Computed tomography. Slice index 37. Image width 442 mm.

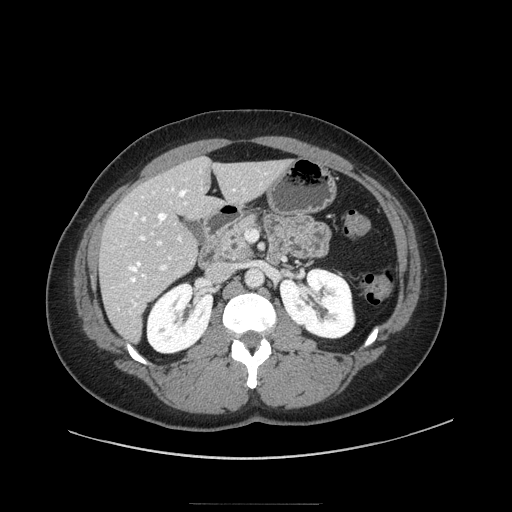

{"pancreas": ["bbox(216, 214, 260, 262)"]}